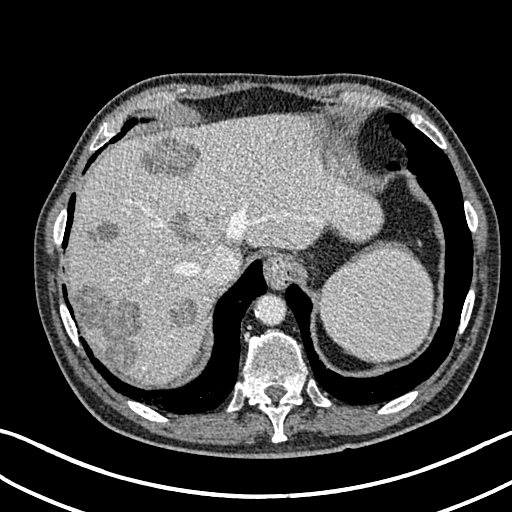

CT, Liver, Image size 512x512
{
  "liver": [
    "region(77, 316, 107, 355)",
    "region(67, 114, 381, 379)"
  ],
  "liver_lesion": [
    "region(142, 136, 199, 176)",
    "region(170, 212, 190, 237)",
    "region(74, 286, 141, 367)",
    "region(92, 223, 118, 242)",
    "region(167, 298, 196, 326)"
  ]
}